FLAIR magnetic resonance.
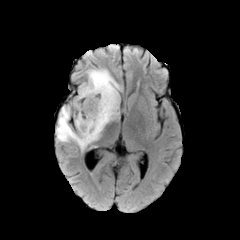
T1-weighted MRI.
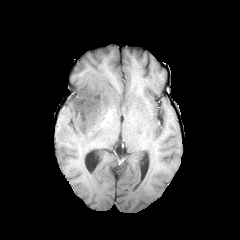
Post-contrast T1-weighted MR image.
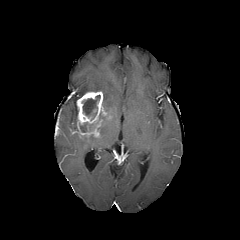
T2-weighted MRI.
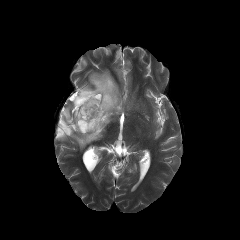
Findings:
- edema: (56, 106, 98, 149), (78, 68, 119, 136)
- non-enhancing tumor core: (74, 88, 109, 127), (83, 98, 97, 115)
- enhancing tumor: (76, 91, 106, 137)